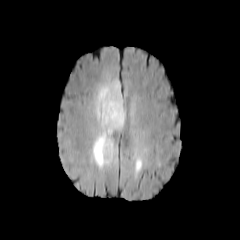
FLAIR MRI.
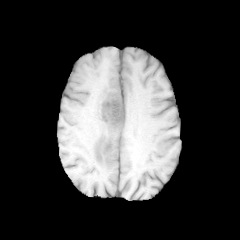
T1-weighted magnetic resonance.
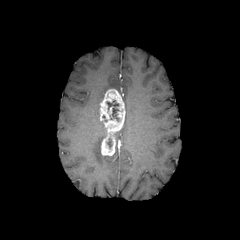
Same slice, post-contrast T1-weighted MR image.
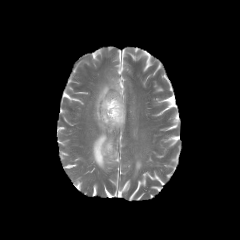
T2-weighted MR image.
Image size 240x240.
Findings:
- non-enhancing tumor core: <bbox>106, 100, 120, 120</bbox>
- edema: <bbox>93, 81, 123, 170</bbox>, <bbox>135, 159, 142, 171</bbox>
- enhancing tumor: <bbox>99, 88, 125, 155</bbox>